Head; 240x240 px
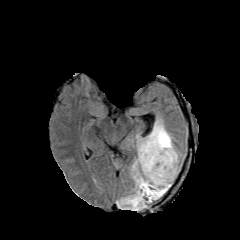
FLAIR magnetic resonance.
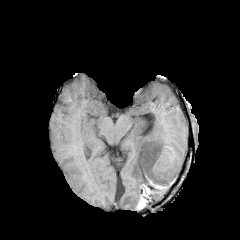
T1-weighted MRI.
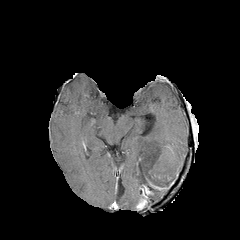
Post-contrast T1-weighted MR image.
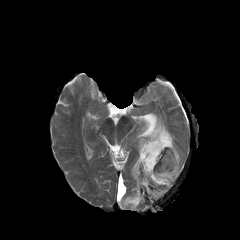
Same slice, T2-weighted MR.
3 non-enhancing tumor core regions are located at bbox(139, 186, 150, 202); bbox(157, 180, 171, 190); bbox(149, 150, 159, 167). 2 edema regions appear at bbox(148, 186, 167, 203); bbox(117, 116, 182, 210).